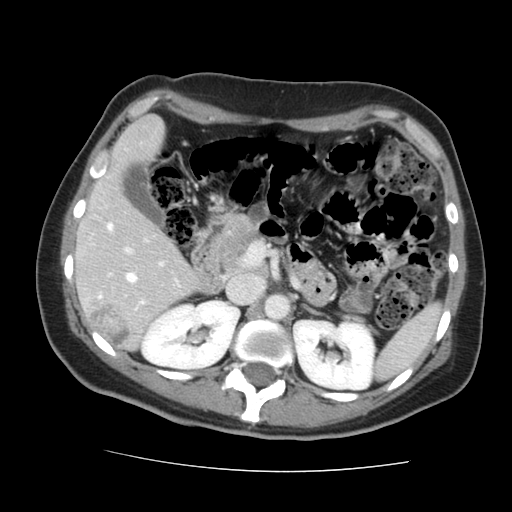 512x512. Computed tomography. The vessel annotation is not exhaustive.
Hepatic vessel: bounding box <bbox>140, 302, 143, 303</bbox>, <bbox>159, 263, 162, 265</bbox>, <bbox>125, 249, 130, 252</bbox>, <bbox>98, 295, 101, 298</bbox>, <bbox>126, 274, 135, 282</bbox>, <bbox>107, 224, 111, 230</bbox>.
Liver tumor: bounding box <bbox>90, 303, 131, 346</bbox>.